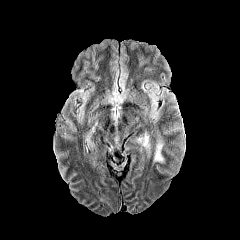
FLAIR MR image.
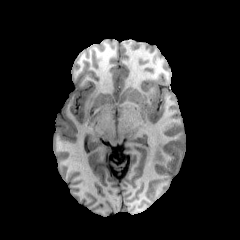
Same slice, T1-weighted MR image.
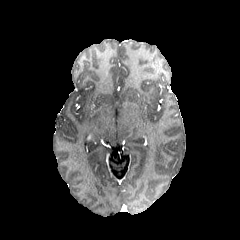
Post-contrast T1-weighted magnetic resonance of the same slice.
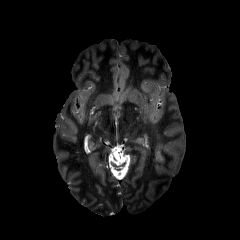
T2-weighted MRI of the same slice.
Brain
The edema is at x1=154 y1=142 x2=163 y2=162.